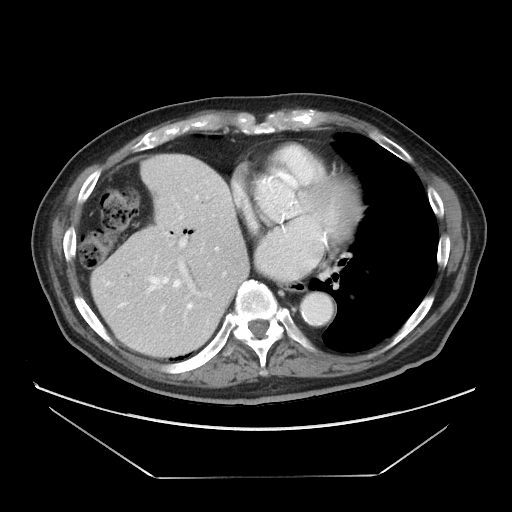

Computed tomography. Liver. Image size 512x512.

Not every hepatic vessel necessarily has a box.
5 hepatic vessel regions are bounded by box=[166, 234, 168, 236]; box=[147, 276, 168, 293]; box=[173, 279, 180, 287]; box=[186, 302, 192, 309]; box=[179, 237, 186, 247].